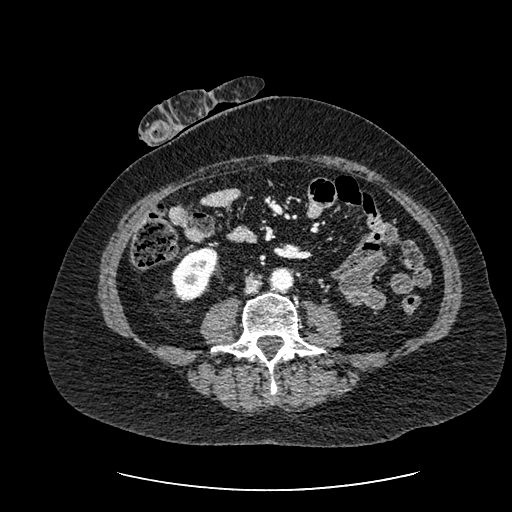

Abdomen | CT scan slice | Image size 512x512
Segmented structures:
- kidney: [172, 248, 216, 299]